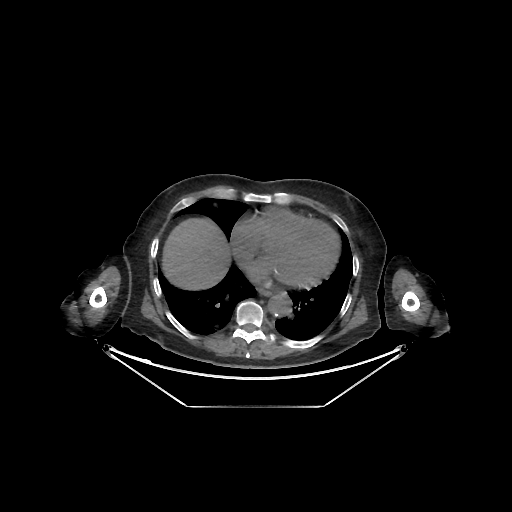

Abdomen; CT image
3 lung regions are bounded by l=174, t=198, r=251, b=240; l=158, t=263, r=256, b=335; l=275, t=228, r=352, b=340. The liver lies within l=163, t=219, r=229, b=289. 10 bone regions appear at l=284, t=337, r=321, b=348; l=166, t=312, r=194, b=338; l=341, t=296, r=351, b=314; l=89, t=287, r=106, b=308; l=244, t=193, r=282, b=202; l=151, t=239, r=157, b=257; l=233, t=301, r=266, b=343; l=353, t=257, r=358, b=275; l=153, t=279, r=160, b=295; l=401, t=291, r=419, b=311.